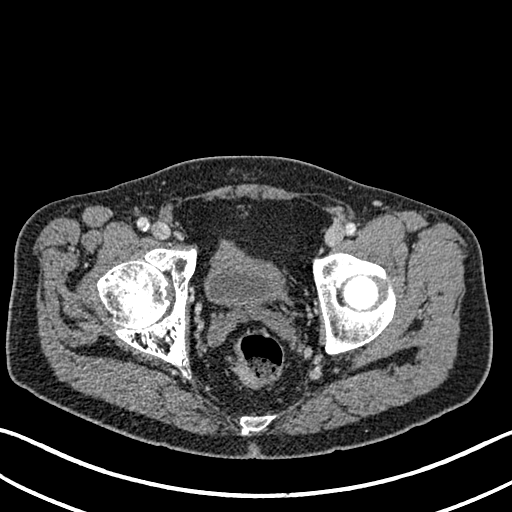

CT scan slice | Image size 512x512

Segmented structures:
• urinary bladder: [205,243,285,306]